Slice index 436. Chest. CT slice. Image size 512x512.
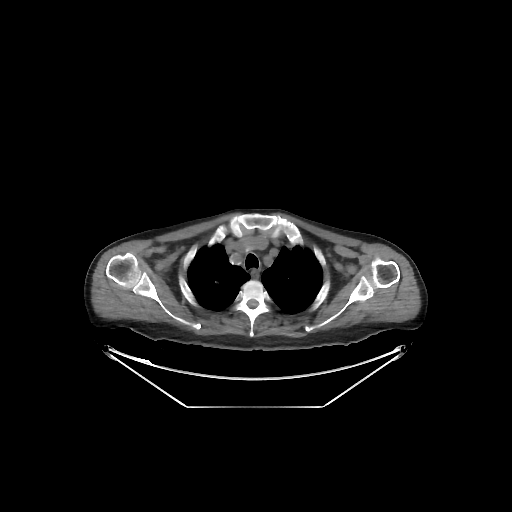
<segmentation>
  <bone>(left=180, top=277, right=193, bottom=301), (left=238, top=281, right=268, bottom=335), (left=106, top=253, right=163, bottom=306), (left=316, top=282, right=328, bottom=301), (left=216, top=214, right=299, bottom=243), (left=338, top=258, right=399, bottom=314)</bone>
  <lung>(left=187, top=243, right=250, bottom=311), (left=245, top=253, right=258, bottom=269), (left=261, top=245, right=322, bottom=314)</lung>
</segmentation>